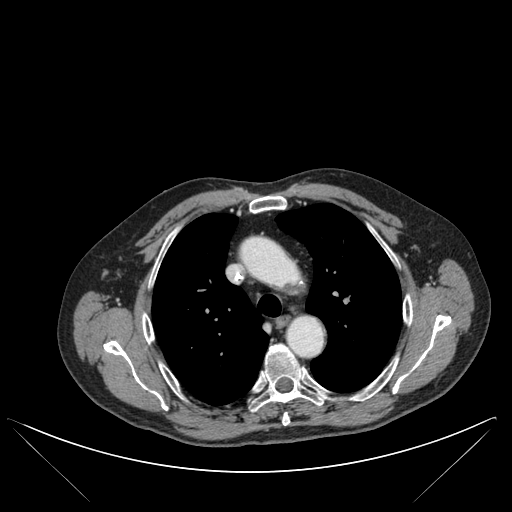 CT slice. 512x512.

Annotated regions:
- bone: box(350, 358, 398, 400); box(403, 295, 412, 324); box(282, 412, 289, 425); box(153, 236, 169, 279); box(103, 341, 167, 410); box(251, 344, 327, 410); box(392, 315, 451, 393); box(142, 313, 153, 343); box(159, 363, 179, 393); box(382, 241, 391, 256); box(249, 196, 286, 213)
- lung: box(276, 203, 401, 392); box(152, 213, 280, 405)